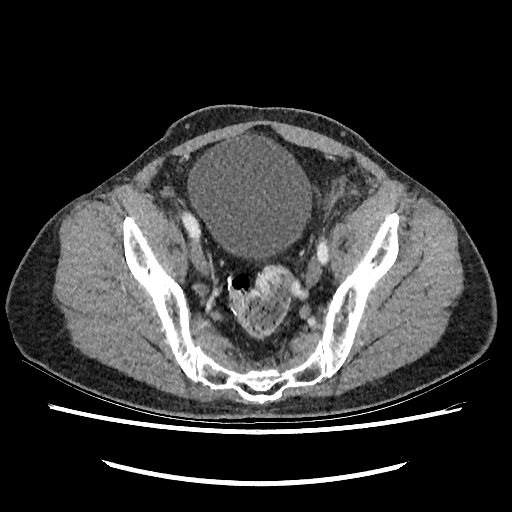

CT image
urinary_bladder:
  - 187,131,311,261